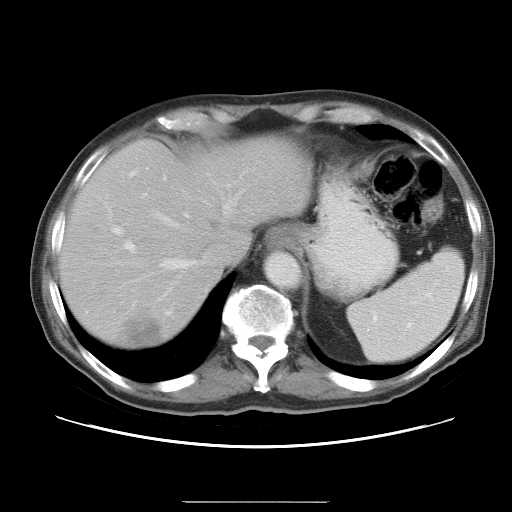

CT slice.

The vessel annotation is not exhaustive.
Hepatic vessel: [124, 242, 134, 252], [85, 311, 87, 312], [184, 212, 188, 217], [111, 226, 121, 233].
Liver tumor: [125, 318, 162, 345].